FLAIR MRI.
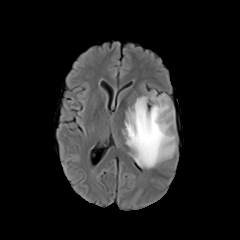
T1-weighted MR.
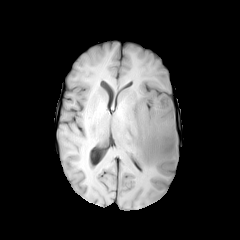
Post-contrast T1-weighted magnetic resonance.
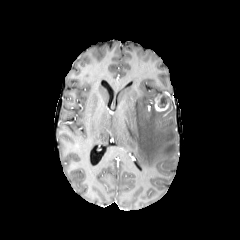
T2-weighted MR image.
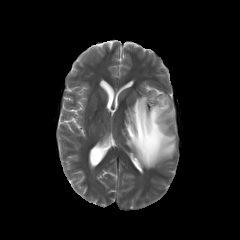
240x240 px
The enhancing tumor lies within bbox(155, 99, 168, 110). The non-enhancing tumor core lies within bbox(152, 92, 171, 108). The edema lies within bbox(121, 89, 178, 170).